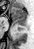
Magnetic resonance

The posterior hippocampus lies within region(14, 22, 28, 30). The anterior hippocampus is at region(10, 7, 28, 23).